CT image.

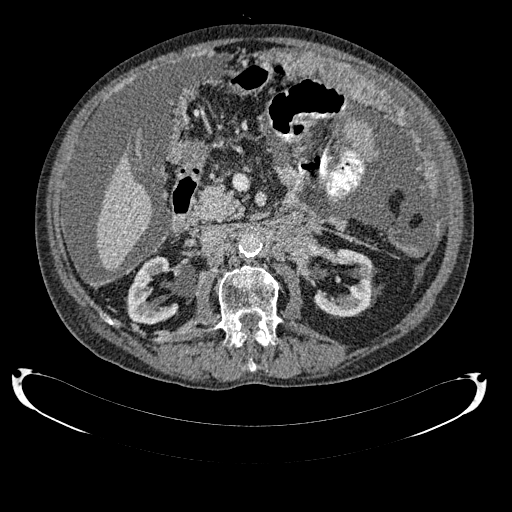

{"kidney": ["x1=315, y1=249, x2=371, y2=316", "x1=128, y1=257, x2=177, y2=323"], "liver": ["x1=96, y1=152, x2=152, y2=271"]}